Slice 51 of 565 | Lower abdomen | CT | Image size 512x512 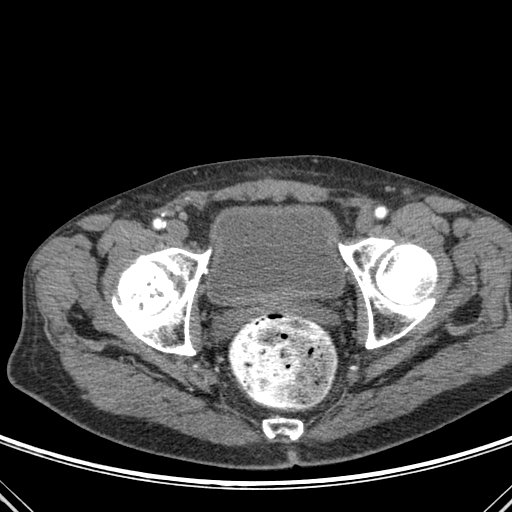 Segmented structures:
- bone: bbox=[112, 247, 211, 355]; bbox=[262, 418, 303, 439]; bbox=[338, 236, 437, 348]
- urinary bladder: bbox=[208, 204, 347, 302]